Computed tomography.

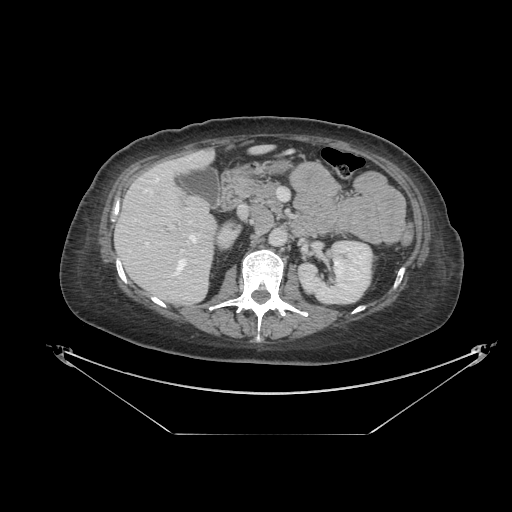 pancreas: (x1=252, y1=181, x2=281, y2=214)